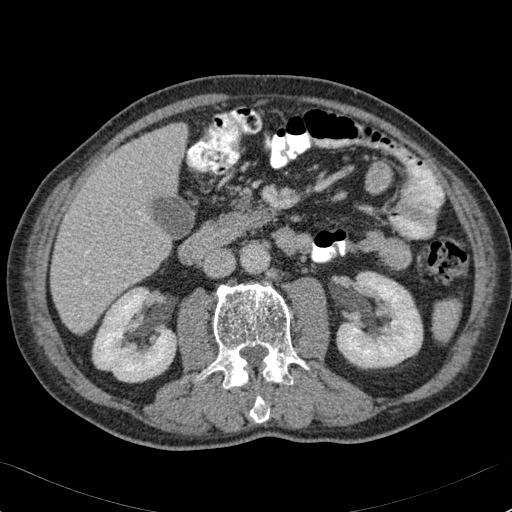
512x512 | Computed tomography | Liver

<segmentation>
  <liver>(left=51, top=124, right=187, bottom=332)</liver>
  <kidney>(left=93, top=288, right=175, bottom=381), (left=337, top=272, right=422, bottom=367)</kidney>
</segmentation>